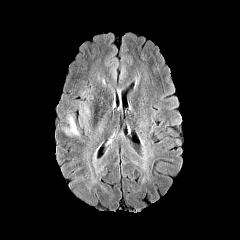
FLAIR MR.
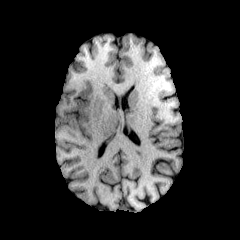
T1-weighted MR image of the same slice.
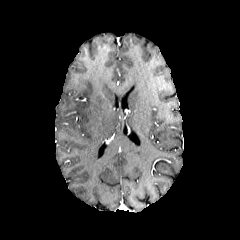
Post-contrast T1-weighted MR.
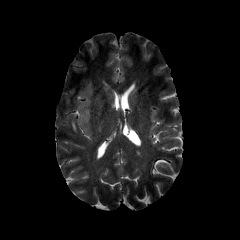
T2-weighted MR.
Image size 240x240; Head
Edema — (65, 117, 79, 135).